512x512 px. Slice 64 of 142. CT scan slice.

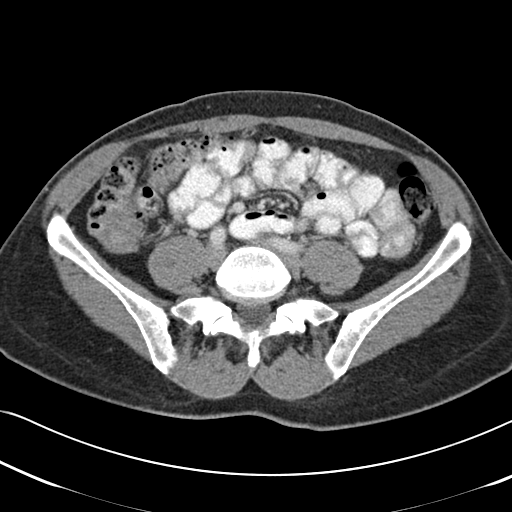

Colon tumor: bounding box l=95, t=195, r=143, b=252.